240x240; Field of view 240 mm wide, 1.00 mm slice spacing
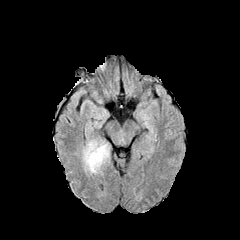
FLAIR MR image.
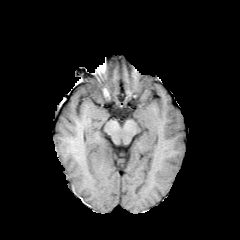
Same slice, T1-weighted magnetic resonance.
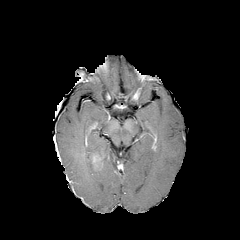
Same slice, post-contrast T1-weighted magnetic resonance.
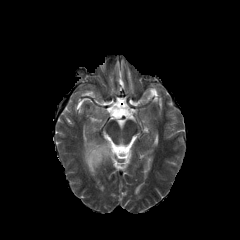
T2-weighted MRI of the same slice.
Segmented structures:
- edema: [x1=81, y1=139, x2=110, y2=175]
- enhancing tumor: [x1=90, y1=151, x2=104, y2=169]